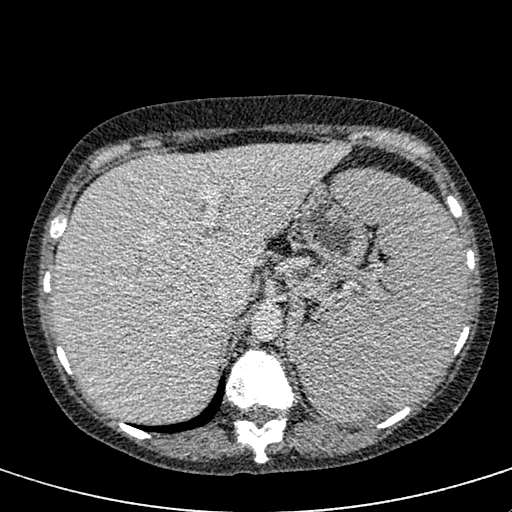 Computed tomography, Abdomen
Annotated regions:
* liver: region(53, 145, 351, 420)